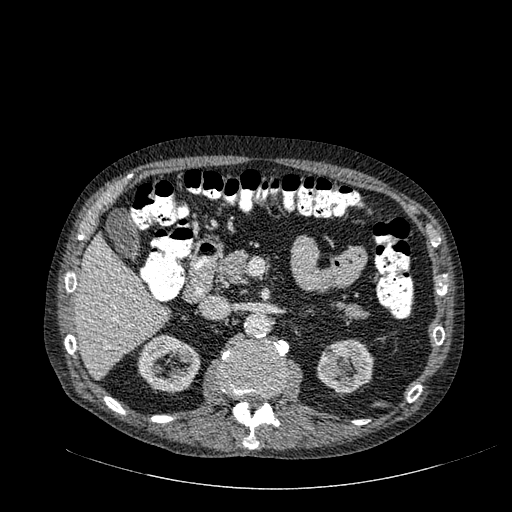 512x512; CT image
liver: [76,236,167,377] | kidney: [317,339,373,396], [137,334,200,392]